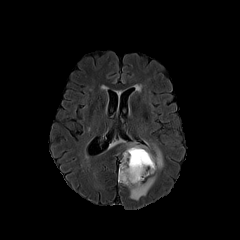
FLAIR MR image.
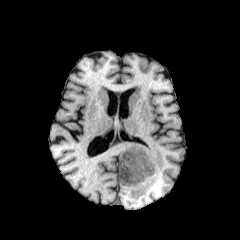
T1-weighted MR of the same slice.
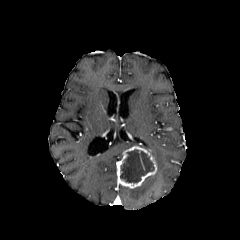
Post-contrast T1-weighted magnetic resonance.
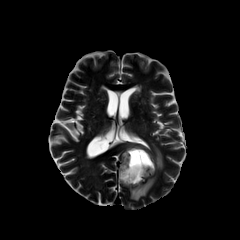
T2-weighted MR image of the same slice.
Head
Non-enhancing tumor core = {"x1": 120, "y1": 149, "x2": 154, "y2": 183}.
Enhancing tumor = {"x1": 117, "y1": 145, "x2": 157, "y2": 189}.
Edema = {"x1": 130, "y1": 175, "x2": 155, "y2": 200}, {"x1": 154, "y1": 147, "x2": 163, "y2": 169}.